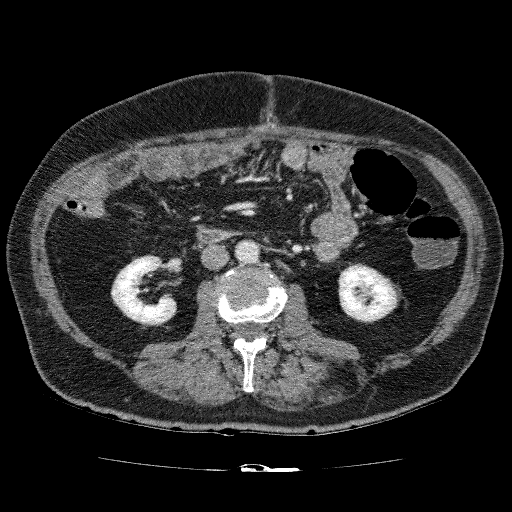

512x512 px. Abdomen. CT image.
Segmented structures:
• kidney: {"x1": 111, "y1": 256, "x2": 177, "y2": 324}, {"x1": 339, "y1": 265, "x2": 396, "y2": 321}